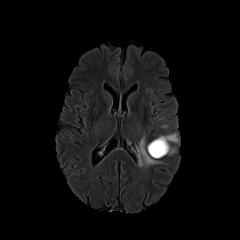
FLAIR MRI.
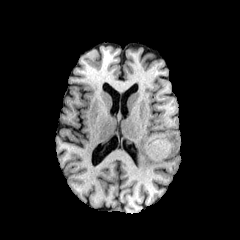
Same slice, T1-weighted MRI.
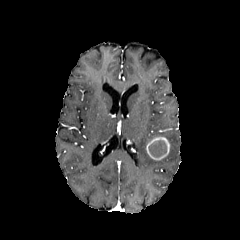
Post-contrast T1-weighted magnetic resonance.
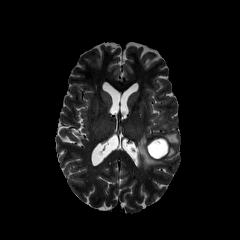
T2-weighted MR image.
Head
The non-enhancing tumor core appears at box(148, 140, 167, 158). 3 edema regions appear at box(158, 133, 179, 144); box(136, 130, 164, 169); box(159, 115, 173, 127). The enhancing tumor appears at box(146, 136, 170, 160).